CT image, Abdomen 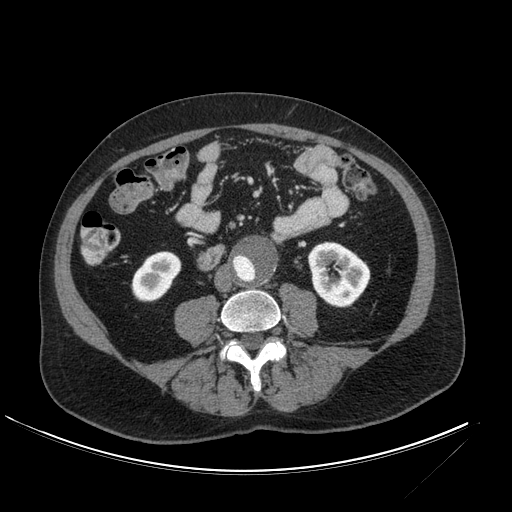

Kidney at (309,243,369,306), (133,252,180,300).